Liver | CT slice | Slice index 400

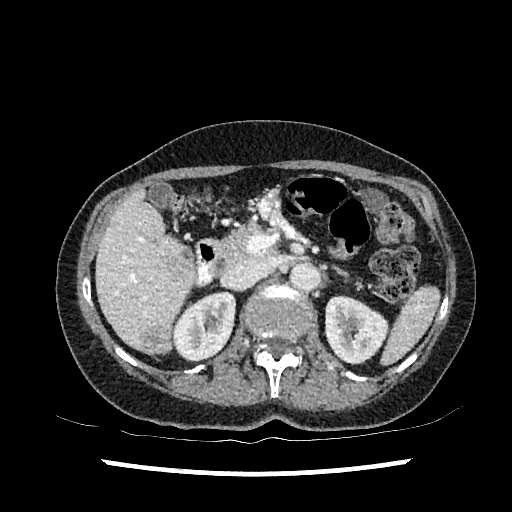

Hepatic lesion — <box>142,326,170,351</box>, <box>168,256,188,277</box>.
Kidney — <box>174,293,235,360</box>, <box>326,297,386,362</box>.
Liver — <box>96,189,194,351</box>, <box>148,342,170,353</box>.